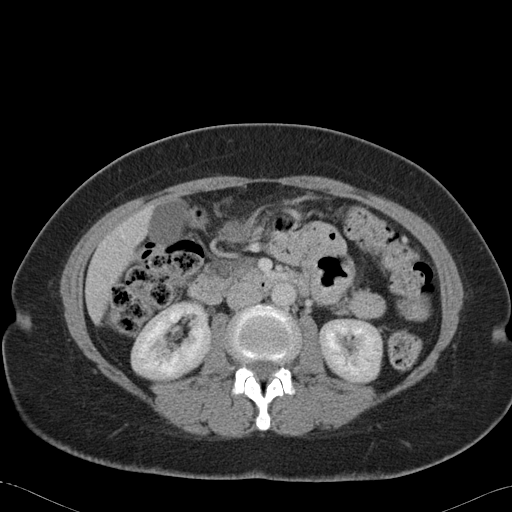

Abdomen. CT.

pancreas: (x1=206, y1=258, x2=255, y2=286)